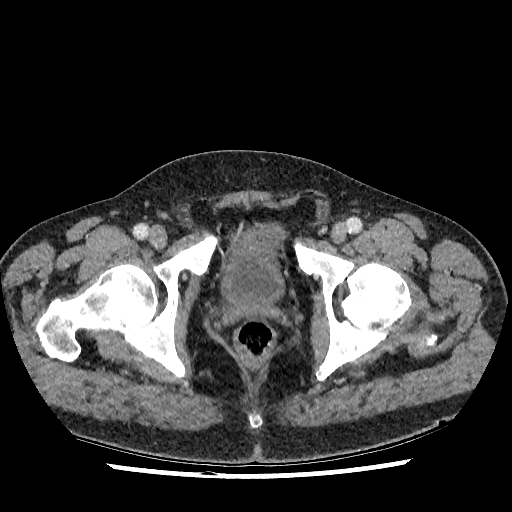
CT. The urinary bladder is located at x1=220, y1=222, x2=287, y2=309.